Head. Slice index 51. Field of view 240x240 mm.
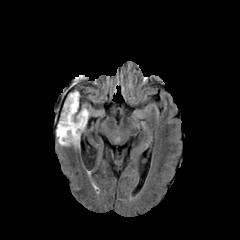
FLAIR MR image.
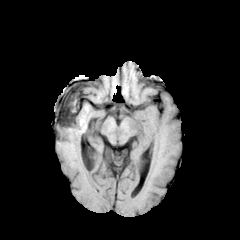
T1-weighted MR image.
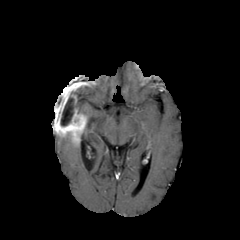
Post-contrast T1-weighted magnetic resonance.
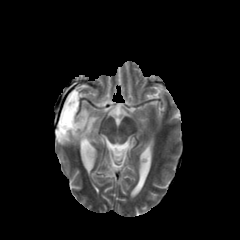
Same slice, T2-weighted MR.
enhancing_tumor:
  - 55, 83, 86, 141
non-enhancing_tumor_core:
  - 56, 95, 65, 121
  - 67, 77, 87, 86
  - 60, 85, 86, 125
edema:
  - 58, 136, 79, 145
  - 78, 93, 90, 117